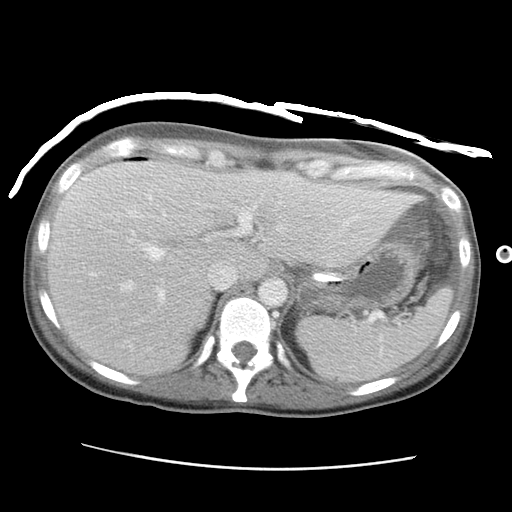

CT scan slice; Abdomen

The liver lies within x1=46 y1=160 x2=424 y2=375.